FLAIR MR.
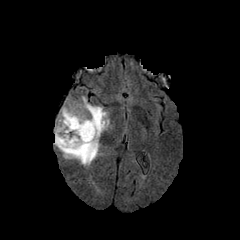
T1-weighted MR.
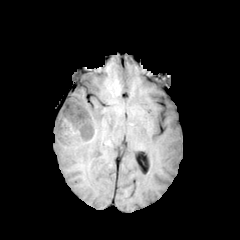
Post-contrast T1-weighted MRI.
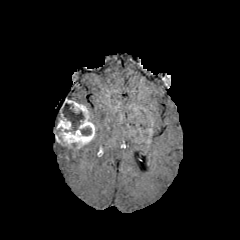
T2-weighted MRI.
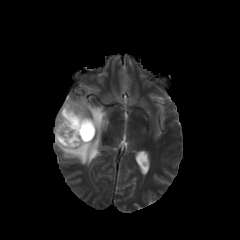
240x240 px
Annotated regions:
• non-enhancing tumor core: region(62, 103, 92, 136)
• enhancing tumor: region(54, 98, 95, 149)
• edema: region(54, 95, 110, 168)